CT; Abdomen

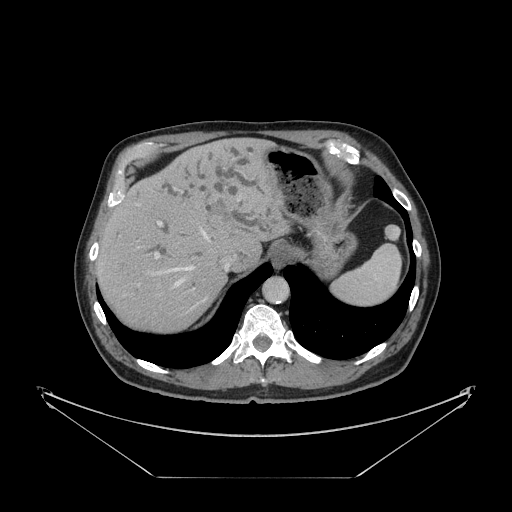

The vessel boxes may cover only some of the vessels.
Hepatic vessel: bounding box {"x1": 173, "y1": 280, "x2": 182, "y2": 286}, {"x1": 202, "y1": 299, "x2": 204, "y2": 301}, {"x1": 165, "y1": 267, "x2": 192, "y2": 271}, {"x1": 155, "y1": 253, "x2": 158, "y2": 258}, {"x1": 202, "y1": 232, "x2": 208, "y2": 239}, {"x1": 224, "y1": 265, "x2": 228, "y2": 269}, {"x1": 154, "y1": 271, "x2": 164, "y2": 274}, {"x1": 158, "y1": 222, "x2": 161, "y2": 225}.
Liver tumor: bounding box {"x1": 203, "y1": 197, "x2": 236, "y2": 219}.